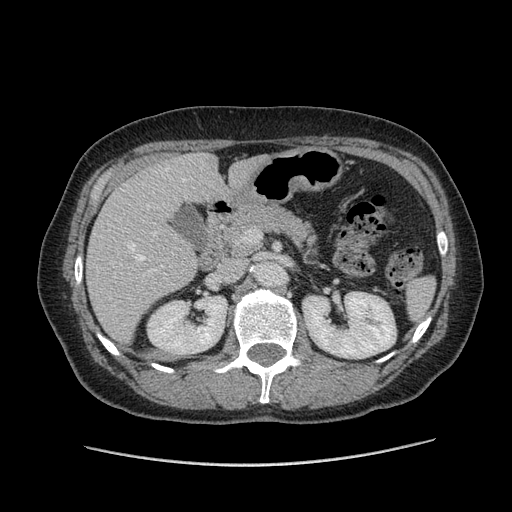

Computed tomography; Liver; Image size 512x512

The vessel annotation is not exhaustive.
Annotated regions:
- hepatic vessel: x1=152, y1=233, x2=155, y2=235